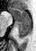 Magnetic resonance. posterior_hippocampus:
  - [17, 23, 30, 37]
anterior_hippocampus:
  - [10, 8, 30, 22]